CT scan slice.
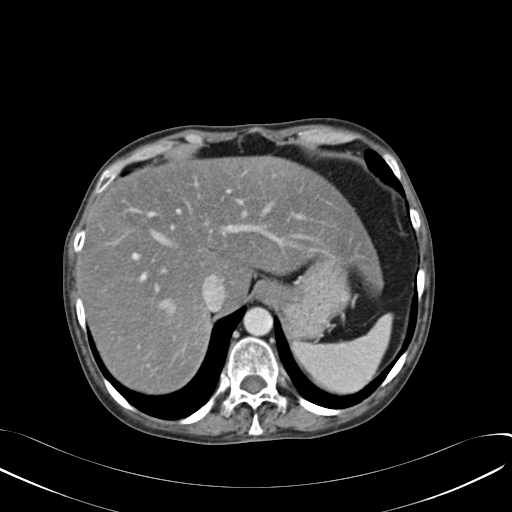 The liver is located at 80 156 382 393.